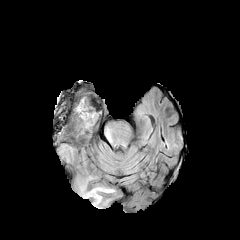
FLAIR MR.
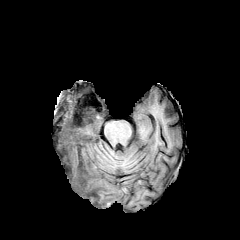
T1-weighted magnetic resonance.
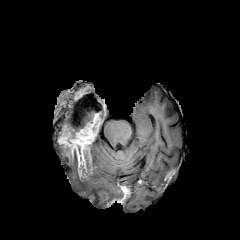
Same slice, post-contrast T1-weighted magnetic resonance.
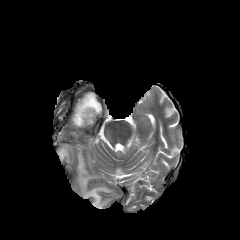
T2-weighted MR of the same slice.
Brain
<segmentation>
  <enhancing_tumor>78, 147, 85, 168; 84, 113, 98, 129; 57, 132, 77, 157</enhancing_tumor>
  <edema>74, 122, 83, 130; 75, 169, 116, 208</edema>
  <non-enhancing_tumor_core>58, 102, 101, 172; 78, 166, 89, 182</non-enhancing_tumor_core>
</segmentation>